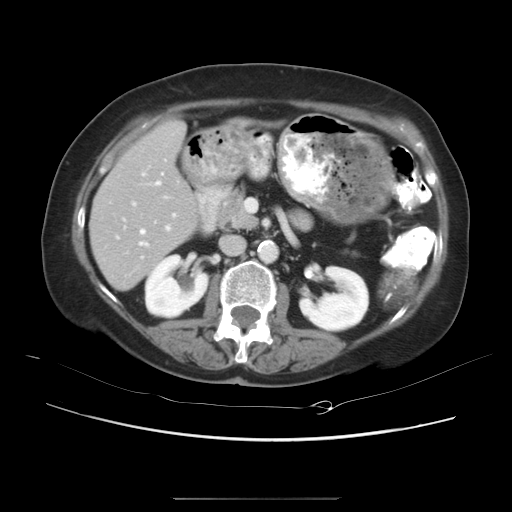 CT | 512x512 px
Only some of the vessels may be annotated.
Hepatic vessel: (173, 214, 175, 217), (141, 172, 145, 176), (139, 241, 148, 246), (116, 236, 118, 238), (140, 229, 145, 234), (154, 181, 160, 185), (141, 257, 143, 258), (165, 226, 170, 230), (161, 173, 162, 174), (123, 218, 124, 220), (132, 202, 134, 206), (164, 196, 168, 198), (164, 160, 166, 161).